Image size 240x240, Head
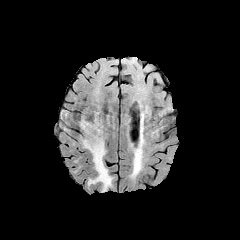
FLAIR MRI.
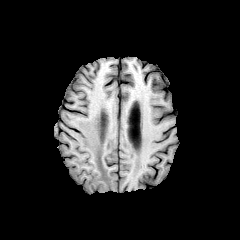
T1-weighted MRI.
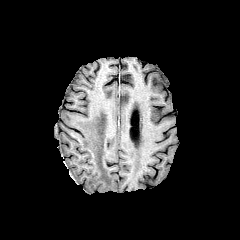
Post-contrast T1-weighted MR image.
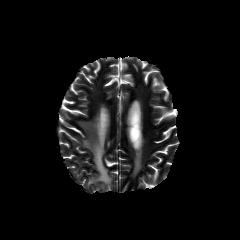
T2-weighted MR image.
Edema: bounding box (left=132, top=150, right=141, bottom=175), (left=80, top=118, right=113, bottom=190).